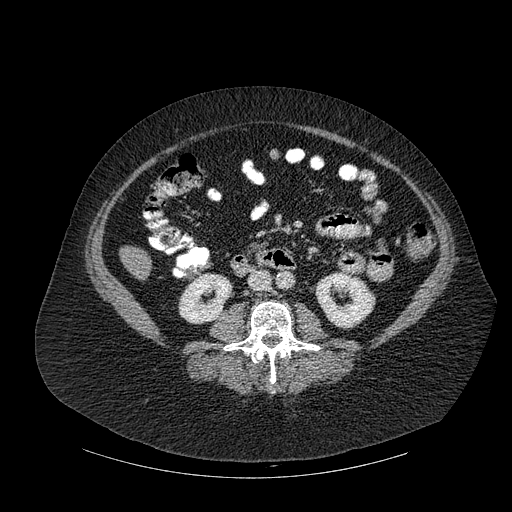 Liver, CT image, Image size 512x512

Liver = (left=119, top=245, right=151, bottom=280).
Bone = (left=224, top=302, right=319, bottom=383).
Kidney = (left=316, top=273, right=373, bottom=327), (left=179, top=273, right=231, bottom=323).